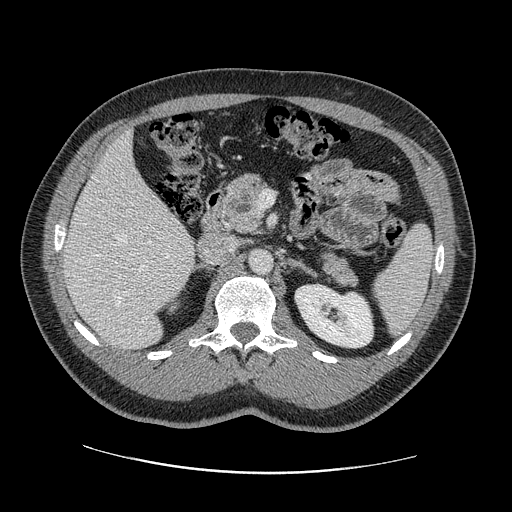 CT

Findings:
• pancreatic tumor: l=226, t=192, r=251, b=214
• pancreas: l=213, t=171, r=268, b=234; l=317, t=246, r=359, b=287